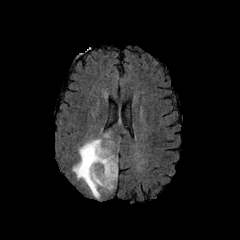
FLAIR MR image.
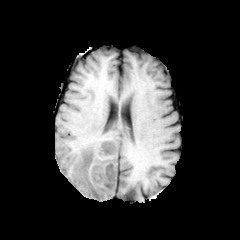
T1-weighted MR image of the same slice.
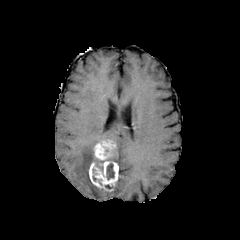
Post-contrast T1-weighted MR image.
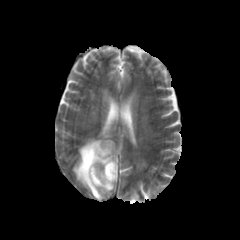
Same slice, T2-weighted MRI.
Segmented structures:
* enhancing tumor: l=89, t=140, r=118, b=192
* edema: l=72, t=138, r=101, b=198
* non-enhancing tumor core: l=107, t=164, r=114, b=179